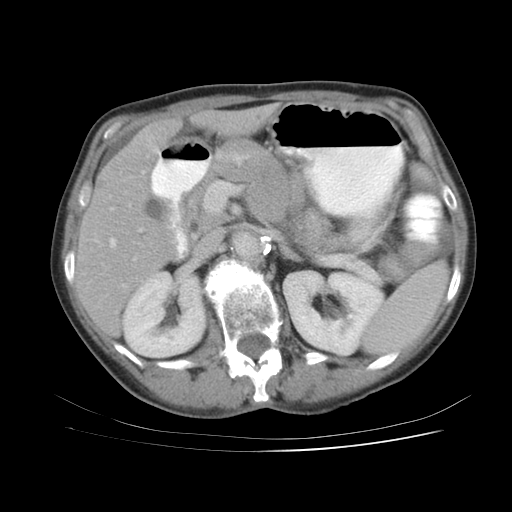

Abdomen. CT slice. 512x512.
Annotated regions:
- spleen: (362, 265, 447, 351)